FLAIR MRI.
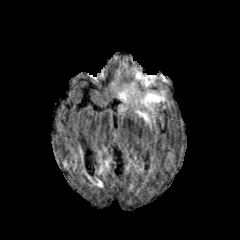
T1-weighted MRI.
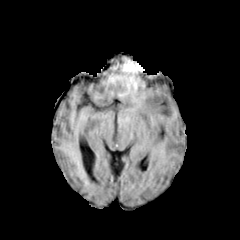
Post-contrast T1-weighted MRI.
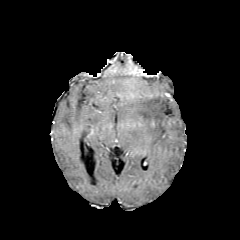
T2-weighted MRI.
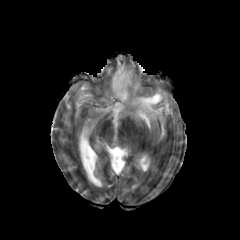
Head.
Findings:
• edema: [138,92,163,112], [119,82,135,102], [136,110,149,123]